Image size 240x240. Brain.
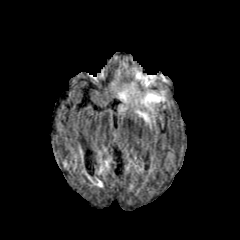
FLAIR MRI.
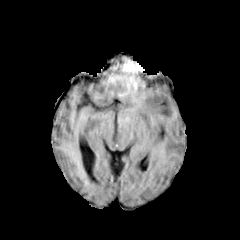
T1-weighted magnetic resonance.
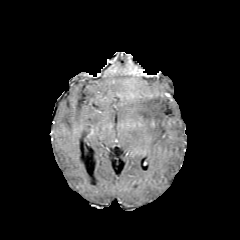
Post-contrast T1-weighted MR image of the same slice.
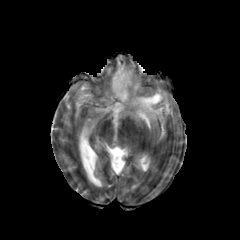
T2-weighted MR.
edema: [119,82,135,102], [138,92,163,112], [136,110,149,123]